Brain
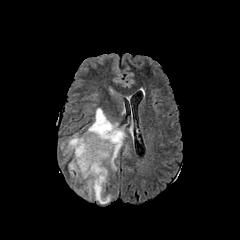
FLAIR magnetic resonance.
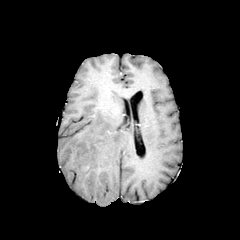
T1-weighted MRI.
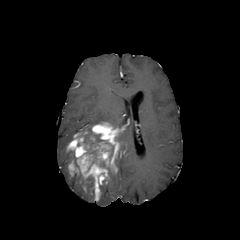
Post-contrast T1-weighted magnetic resonance.
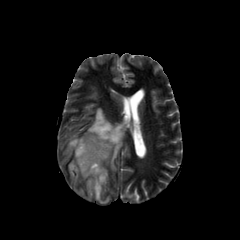
T2-weighted magnetic resonance.
Enhancing tumor — (left=67, top=122, right=122, bottom=201), (left=68, top=160, right=78, bottom=175).
Edema — (left=99, top=184, right=113, bottom=204), (left=60, top=135, right=73, bottom=154), (left=85, top=180, right=94, bottom=199), (left=127, top=118, right=133, bottom=142), (left=88, top=108, right=118, bottom=127), (left=118, top=124, right=127, bottom=148).
Non-enhancing tumor core — (left=72, top=150, right=82, bottom=183), (left=99, top=161, right=110, bottom=174), (left=86, top=175, right=94, bottom=187), (left=79, top=128, right=104, bottom=158).